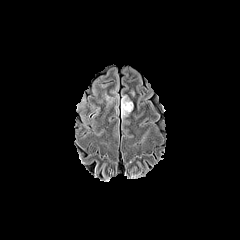
FLAIR MR image.
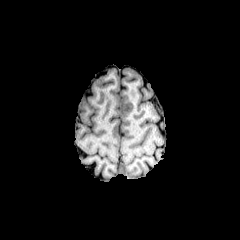
T1-weighted MR image.
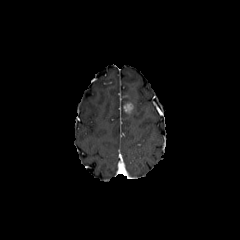
Post-contrast T1-weighted MRI of the same slice.
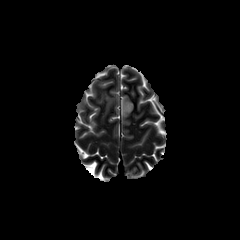
T2-weighted MR.
Head
* edema: {"x1": 121, "y1": 96, "x2": 132, "y2": 117}, {"x1": 105, "y1": 94, "x2": 113, "y2": 105}
* enhancing tumor: {"x1": 123, "y1": 102, "x2": 133, "y2": 114}